Slice 224/407; Field of view 358x358 mm; CT image; Liver
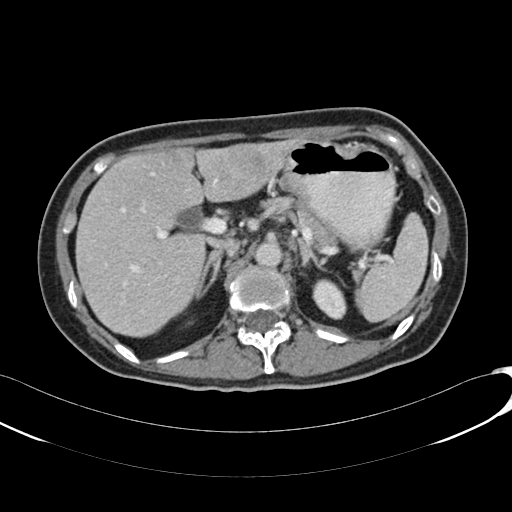 Liver at (77,137,304,335).
Kidney at (314,282,344,317).
Focal liver lesion at (251,151,266,169), (172,153,180,161).